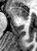
MRI

The anterior hippocampus is bounded by <box>10,6,28,19</box>.